CT | Lower abdomen

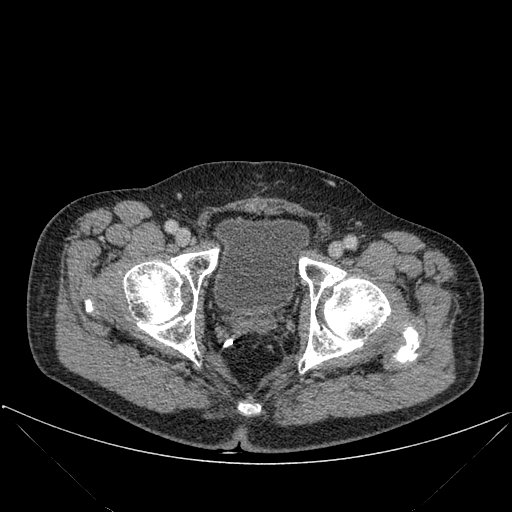

Urinary bladder: bounding box [213,218,309,322].
Bone: bounding box [124,248,218,363], [238,403,260,413], [85,300,92,311], [299,257,390,372], [394,327,418,362].